FLAIR MRI.
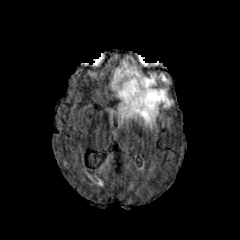
T1-weighted magnetic resonance.
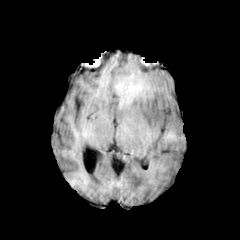
Post-contrast T1-weighted magnetic resonance.
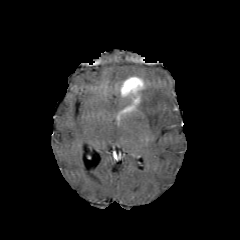
T2-weighted magnetic resonance.
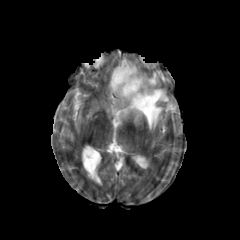
enhancing_tumor:
  - left=118, top=76, right=143, bottom=118
edema:
  - left=111, top=61, right=172, bottom=127
  - left=158, top=73, right=168, bottom=82